Computed tomography. Slice 83 of 168. 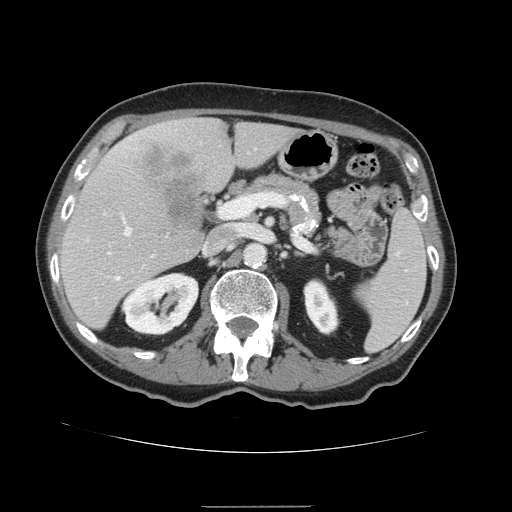
spleen: l=354, t=209, r=426, b=350